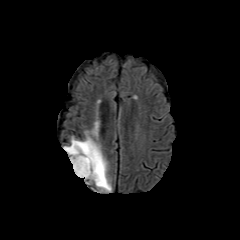
FLAIR magnetic resonance.
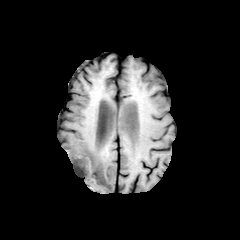
T1-weighted MR image of the same slice.
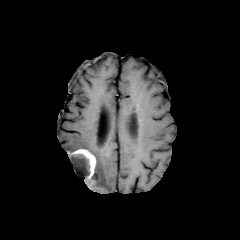
Same slice, post-contrast T1-weighted MR.
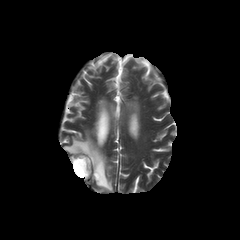
T2-weighted MR of the same slice.
Brain
Edema at left=92, top=124, right=100, bottom=140; left=64, top=135, right=112, bottom=192.
Non-enhancing tumor core at left=68, top=152, right=90, bottom=179.
Enhancing tumor at left=72, top=149, right=95, bottom=178.